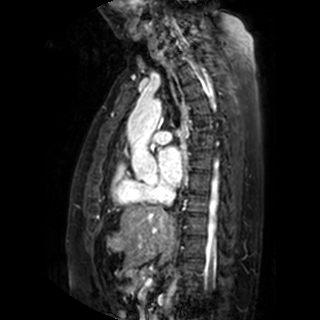

Image size 320x320; MR
{
  "left_atrium": [
    "l=159, t=147, r=182, b=185"
  ]
}